MR. Image width 38 mm. Slice 26/33.
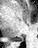
posterior_hippocampus:
  - 14,37,23,41